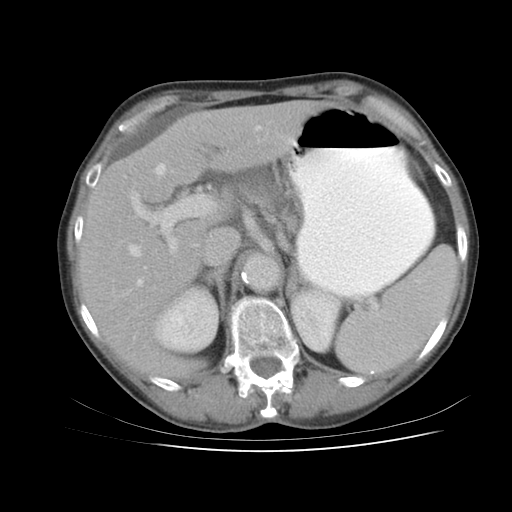 Abdomen; 512x512; CT slice

The spleen is located at 337,248,456,372.